Slice 28/90. Field of view 372x372 mm. CT scan slice.
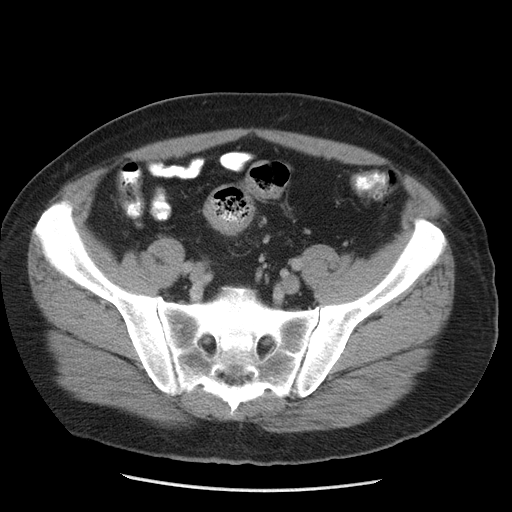 colon_tumor:
  - (x1=203, y1=202, x2=252, y2=235)